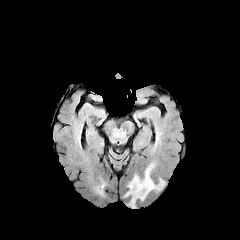
FLAIR magnetic resonance.
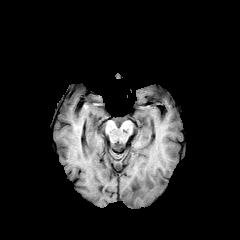
T1-weighted MRI.
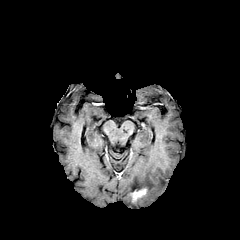
Post-contrast T1-weighted magnetic resonance of the same slice.
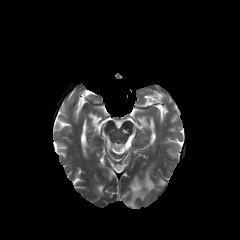
Same slice, T2-weighted MR.
Head
The edema appears at rect(124, 163, 165, 200). The enhancing tumor is located at rect(129, 188, 146, 202).